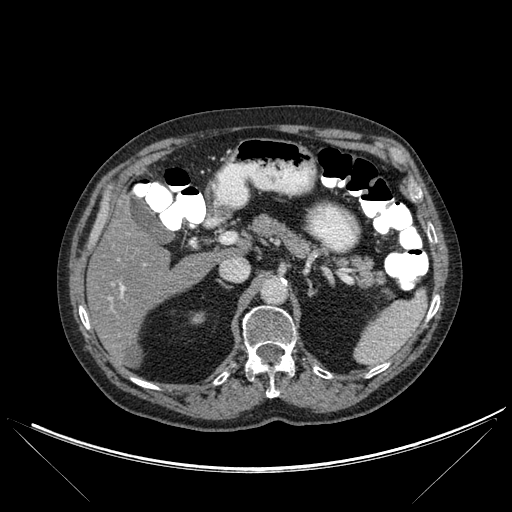
512x512 px; CT

<segmentation>
  <liver>x1=214, y1=247, x2=246, y2=262; x1=87, y1=202, x2=214, y2=366</liver>
  <hepatic_lesion>x1=125, y1=345, x2=141, y2=367</hepatic_lesion>
  <bone>x1=427, y1=295, x2=439, y2=319; x1=214, y1=372, x2=227, y2=384; x1=314, y1=366, x2=331, y2=378; x1=366, y1=363, x2=388, y2=377; x1=243, y1=306, x2=295, y2=397; x1=79, y1=306, x2=89, y2=328; x1=427, y1=225, x2=436, y2=241; x1=132, y1=378, x2=158, y2=389</bone>
</segmentation>